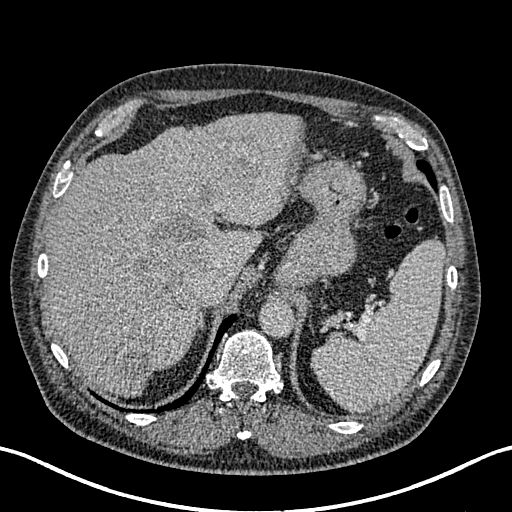 CT

The liver is at box=[48, 113, 306, 395]. 4 focal liver lesion regions are bounded by box=[119, 335, 163, 380]; box=[224, 151, 262, 189]; box=[195, 183, 214, 202]; box=[130, 215, 206, 311].